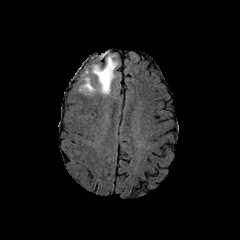
FLAIR MRI.
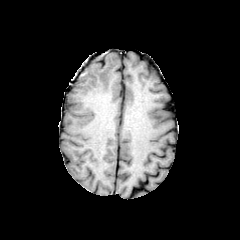
T1-weighted MR.
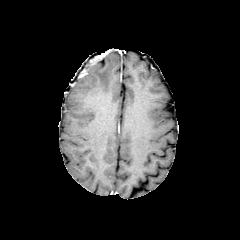
Post-contrast T1-weighted MR of the same slice.
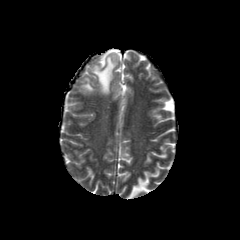
T2-weighted MR image.
non-enhancing_tumor_core:
  - 91,57,103,64
edema:
  - 80,54,118,95